CT slice | Slice index 221 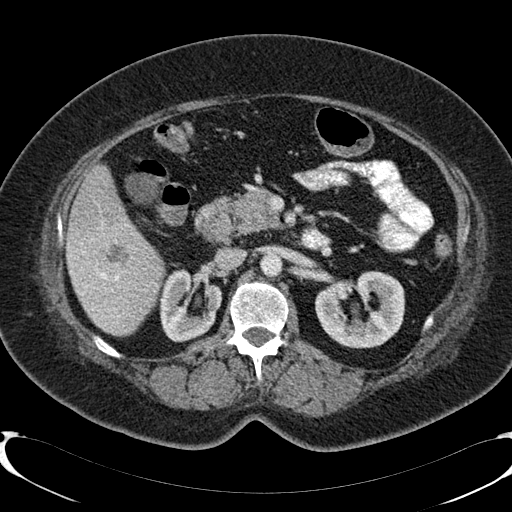 Segmented structures:
- liver: left=67, top=165, right=163, bottom=334
- hepatic lesion: left=106, top=244, right=128, bottom=264
- kidney: left=317, top=272, right=330, bottom=281; left=158, top=265, right=220, bottom=341; left=315, top=272, right=403, bottom=347